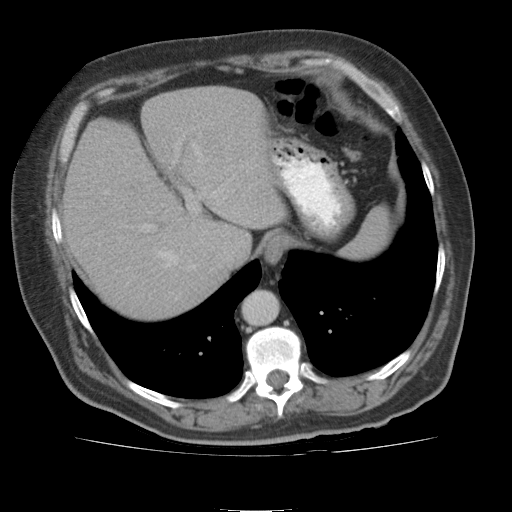
Abdomen. CT.
liver:
  - rect(65, 89, 282, 319)